Brain
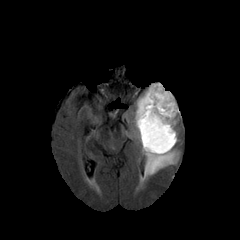
FLAIR MRI.
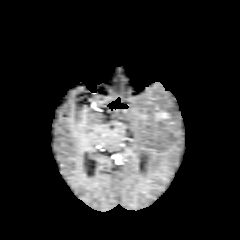
T1-weighted MR of the same slice.
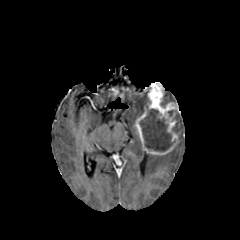
Post-contrast T1-weighted magnetic resonance of the same slice.
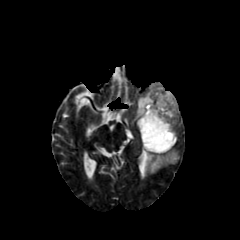
T2-weighted magnetic resonance of the same slice.
{"enhancing_tumor": ["l=133, t=82, r=180, b=155"], "non-enhancing_tumor_core": ["l=140, t=109, r=174, b=151"], "edema": ["l=129, t=90, r=147, b=138", "l=140, t=148, r=179, b=181"]}